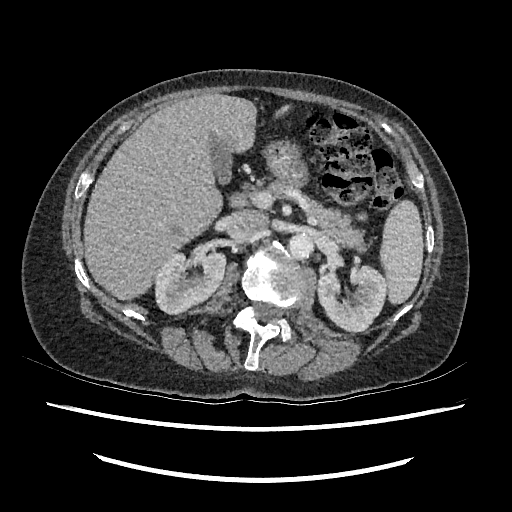

Image size 512x512. CT scan slice.

kidney:
  - [x1=318, y1=251, x2=386, y2=331]
  - [x1=155, y1=251, x2=225, y2=313]
focal_liver_lesion:
  - [x1=174, y1=227, x2=181, y2=236]
liver:
  - [x1=276, y1=105, x2=289, y2=115]
  - [x1=85, y1=94, x2=256, y2=299]